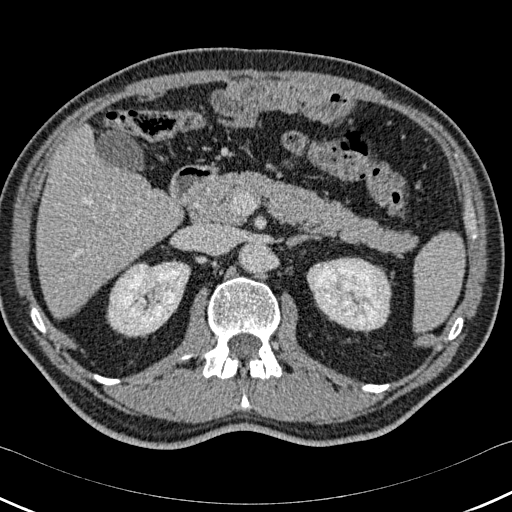

CT scan slice
Annotated regions:
- bone: 203:277:281:379, 94:375:119:384, 31:308:44:331, 241:394:249:408, 363:384:388:392, 449:318:462:339
- liver: 37:126:182:316
- kidney: 308:259:390:329, 108:262:189:335